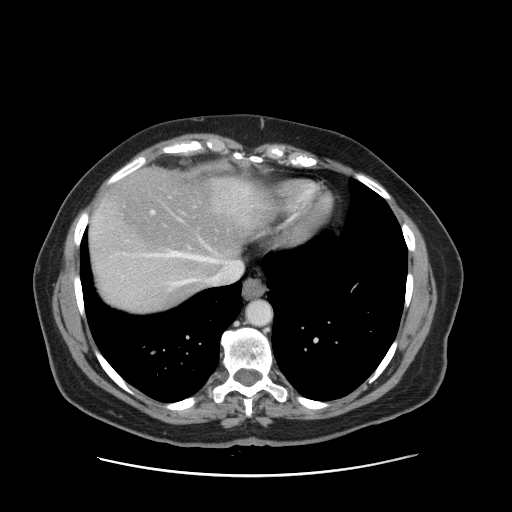
CT image; Liver

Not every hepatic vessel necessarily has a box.
2 hepatic vessel regions are bounded by 170 279 192 287, 151 210 154 213.